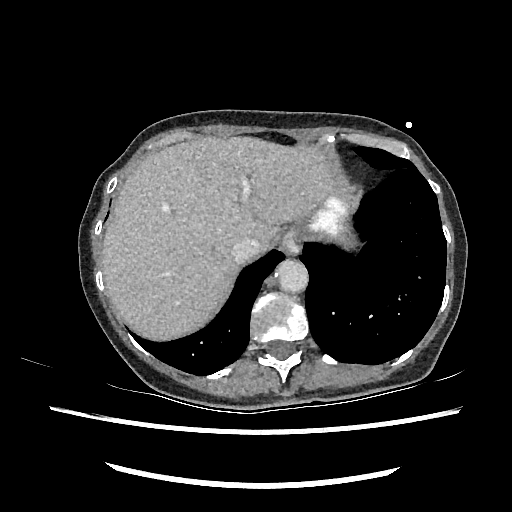
CT image. Image size 512x512.

Annotated regions:
- liver: (104, 137, 336, 337)